512x512; CT slice; Image width 373 mm; Abdomen 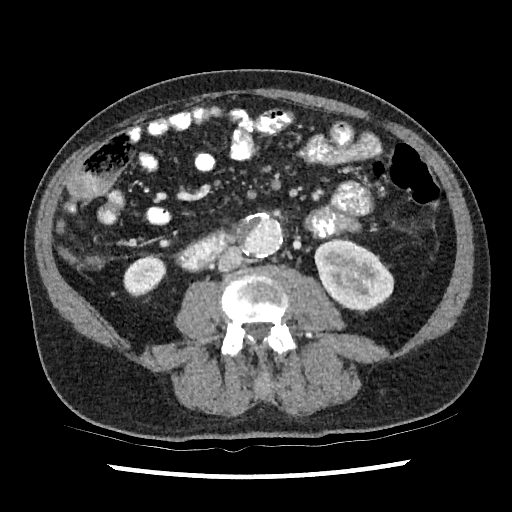
{
  "kidney": [
    "[x1=316, y1=241, x2=393, y2=309]",
    "[x1=124, y1=256, x2=165, y2=294]"
  ]
}